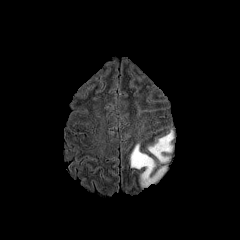
FLAIR MR.
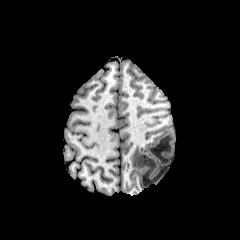
Same slice, T1-weighted MRI.
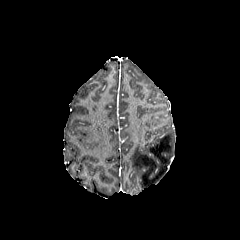
Post-contrast T1-weighted MRI.
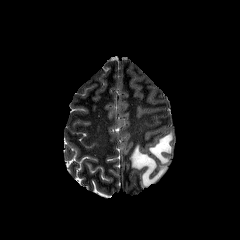
T2-weighted MRI of the same slice.
Brain; Image size 240x240
{"edema": ["box=[130, 144, 161, 187]", "box=[148, 130, 173, 161]"]}